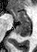

MRI slice
The anterior hippocampus appears at left=7, top=9, right=29, bottom=21. The posterior hippocampus is at left=14, top=22, right=29, bottom=38.